Image size 512x512. CT. 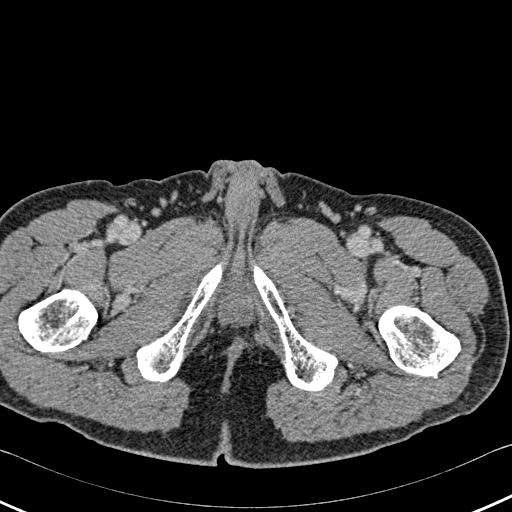

Bone at <bbox>379, 306, 460, 377</bbox>, <bbox>19, 290, 97, 351</bbox>, <bbox>137, 262, 222, 381</bbox>, <bbox>253, 265, 337, 390</bbox>.